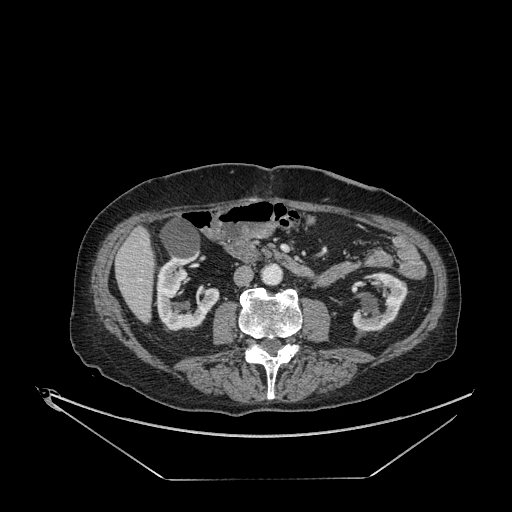

CT. Abdomen.
Segmented structures:
• liver: [115, 227, 153, 322]
• kidney: [353, 273, 406, 330], [157, 257, 218, 329], [352, 281, 363, 292]